Computed tomography. Image width 496 mm. Slice 27/41.

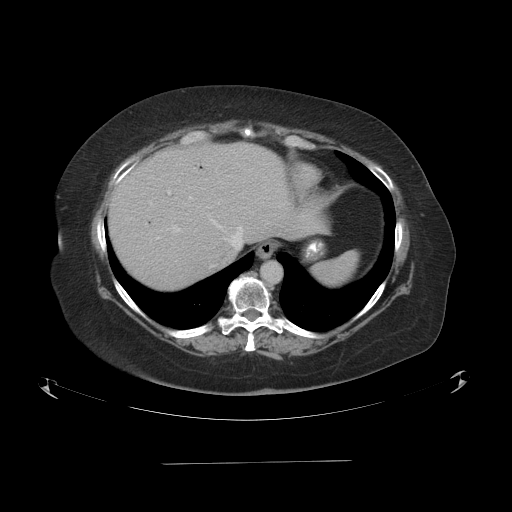

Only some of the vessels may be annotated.
Hepatic vessel = region(224, 226, 242, 248); region(189, 196, 192, 199); region(208, 214, 225, 231); region(174, 227, 179, 230).